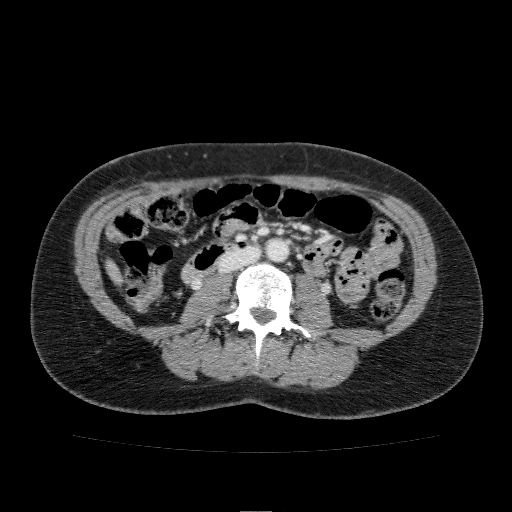 CT slice
The liver lies within [x1=105, y1=260, x2=121, y2=280].